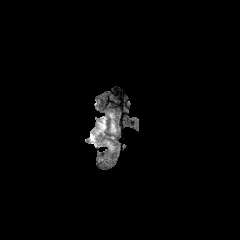
FLAIR magnetic resonance.
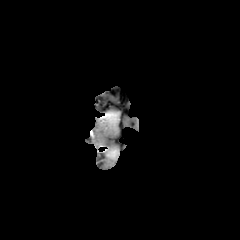
T1-weighted MR image.
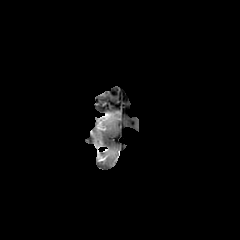
Post-contrast T1-weighted MR.
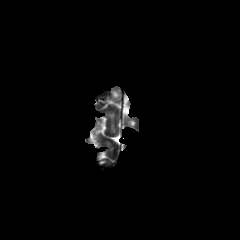
Same slice, T2-weighted MR.
Head; 240x240
{
  "enhancing_tumor": [
    "box=[97, 118, 105, 131]"
  ],
  "edema": [
    "box=[90, 113, 116, 147]"
  ]
}